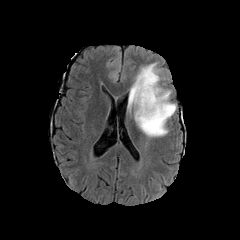
FLAIR MR image.
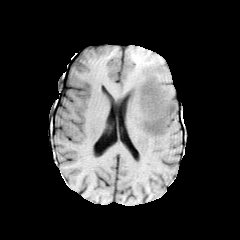
T1-weighted MRI of the same slice.
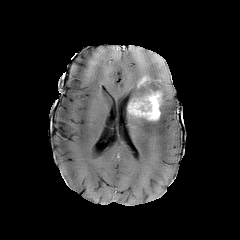
Post-contrast T1-weighted magnetic resonance.
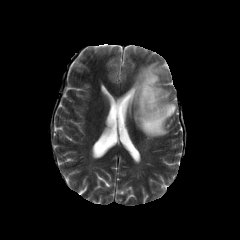
T2-weighted MRI.
Annotated regions:
- enhancing tumor: (138,76,148,86), (127,87,161,120)
- edema: (128,62,176,138)
- non-enhancing tumor core: (132,105,145,113), (142,80,151,95)